Thorax, Slice 678/689, CT 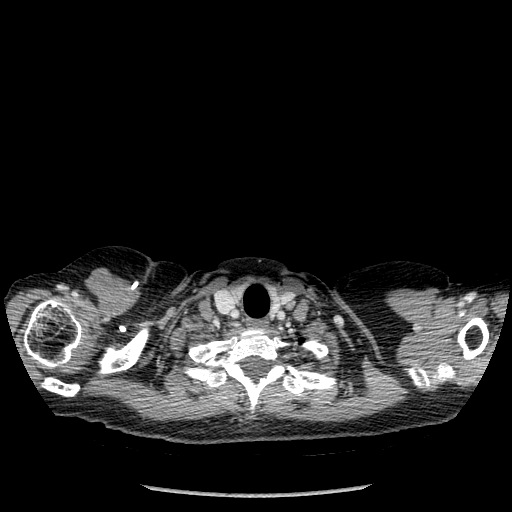
lung:
  - [244,285,269,317]
bone:
  - [302,340,328,358]
  - [98,322,151,373]
  - [184,327,336,412]
  - [457,317,488,363]
  - [24,298,83,368]
  - [405,362,455,388]
  - [41,377,79,396]